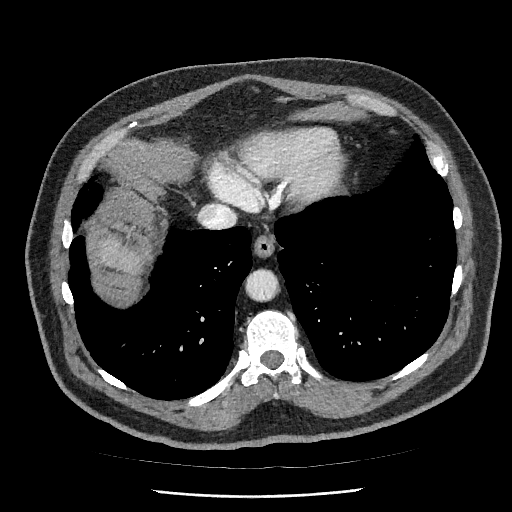 CT scan slice
<segmentation>
  <liver>rect(98, 240, 141, 276)</liver>
</segmentation>